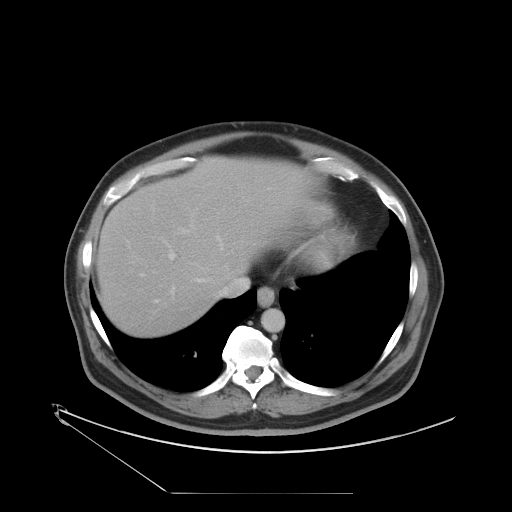
CT scan slice
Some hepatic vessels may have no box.
Largest 15 of 17 hepatic vessel regions — [167, 244, 169, 246], [180, 229, 188, 232], [238, 270, 240, 271], [196, 278, 211, 282], [171, 287, 173, 294], [268, 188, 269, 189], [215, 278, 247, 296], [155, 300, 158, 301], [202, 239, 209, 243], [213, 235, 228, 261], [225, 265, 227, 267], [225, 273, 229, 278], [132, 254, 133, 257], [141, 274, 144, 276], [168, 251, 175, 259].